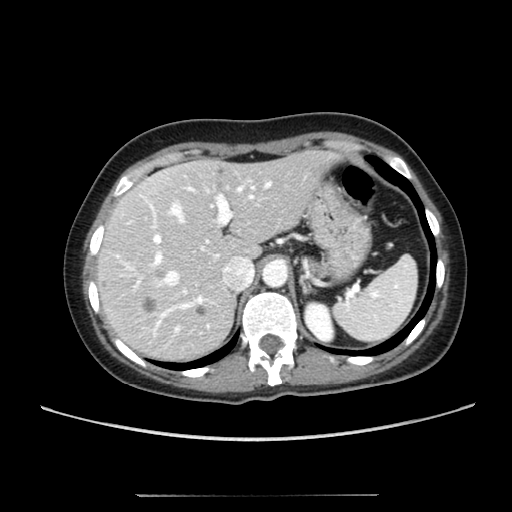 Liver, CT image
Focal liver lesion = 155,269,164,279; 196,305,205,315; 142,295,157,312; 213,178,223,188; 216,167,224,175.
Kidney = 306,305,332,340.
Liver = 98,150,341,359.